FLAIR MR.
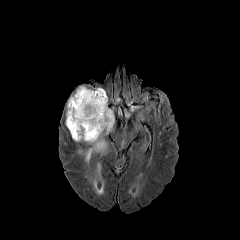
T1-weighted MRI.
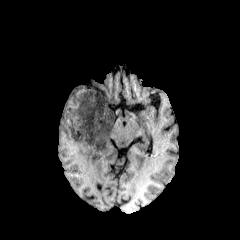
Post-contrast T1-weighted MR image.
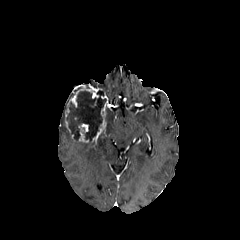
T2-weighted MRI.
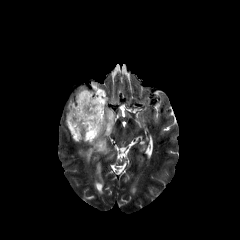
240x240, Head
Enhancing tumor — box(64, 83, 111, 144).
Edema — box(93, 109, 115, 157).
Non-enhancing tumor core — box(68, 90, 105, 139); box(64, 92, 73, 110).